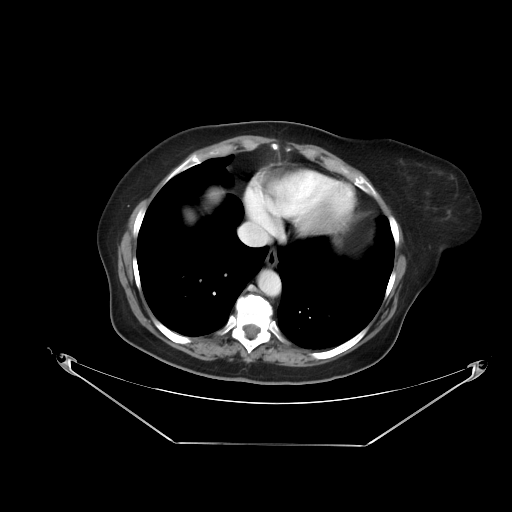
CT; Image size 512x512
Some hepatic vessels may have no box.
{
  "hepatic_vessel": [
    "bbox=[240, 228, 259, 244]"
  ]
}